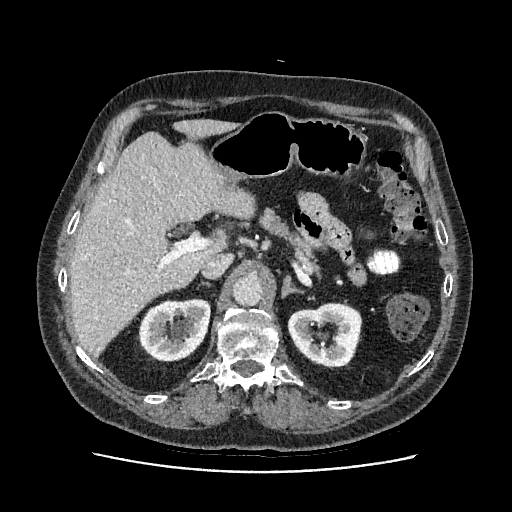 CT scan slice | 512x512 px

2 liver regions appear at x1=71 y1=132 x2=253 y2=354, x1=173 y1=120 x2=238 y2=138. 2 kidney regions are located at x1=140 y1=300 x2=209 y2=360, x1=289 y1=304 x2=360 y2=365.